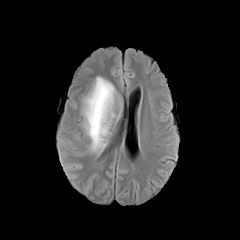
FLAIR magnetic resonance.
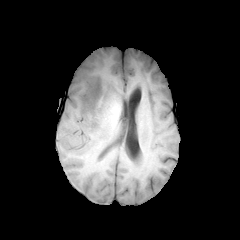
T1-weighted MR image of the same slice.
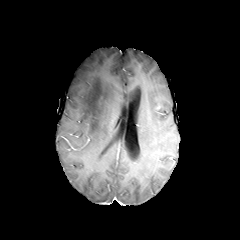
Post-contrast T1-weighted MRI.
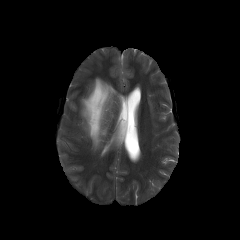
T2-weighted magnetic resonance.
Edema: 81:77:115:151.